FLAIR MRI.
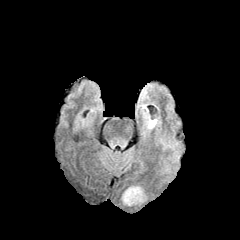
T1-weighted MRI.
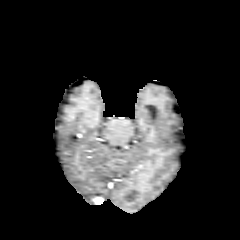
Post-contrast T1-weighted MR.
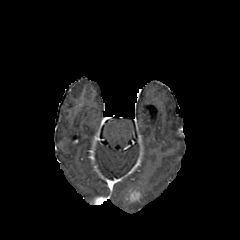
T2-weighted MR image.
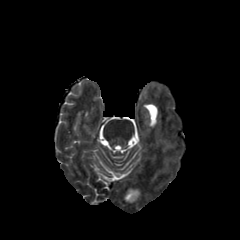
Brain
- enhancing tumor: box=[124, 186, 142, 203]